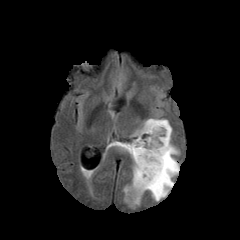
FLAIR MRI.
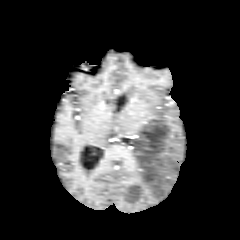
T1-weighted MR of the same slice.
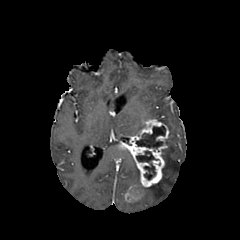
Post-contrast T1-weighted magnetic resonance.
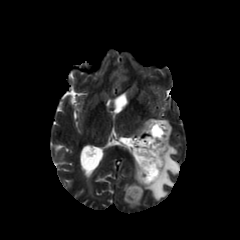
Same slice, T2-weighted MR image.
Brain
• non-enhancing tumor core: [144, 164, 155, 179], [136, 126, 165, 147], [136, 151, 154, 161]
• edema: [132, 159, 138, 183], [143, 119, 179, 201]
• enhancing tumor: [117, 119, 169, 202]